Computed tomography; Abdomen
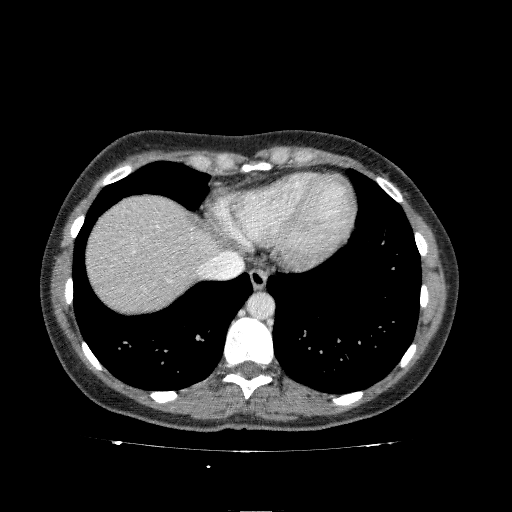

liver:
  - box(86, 195, 217, 312)